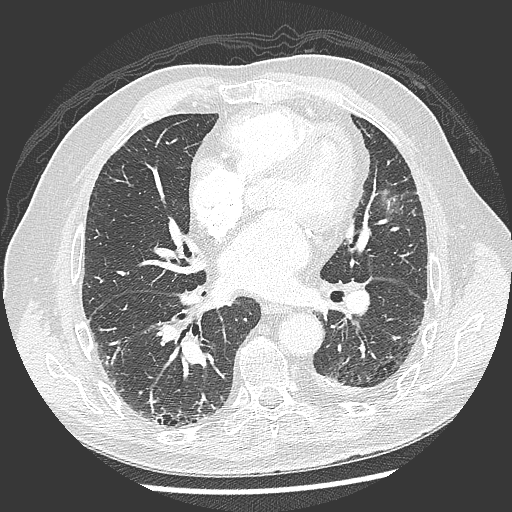 Lung, CT slice, 512x512 px
lung tumor: [383, 190, 399, 214]